FLAIR MR.
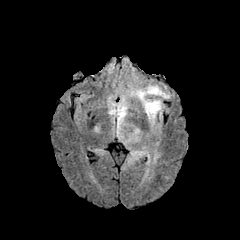
T1-weighted magnetic resonance.
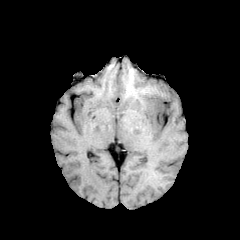
Post-contrast T1-weighted magnetic resonance.
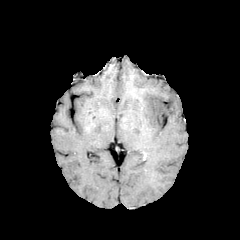
T2-weighted MR image.
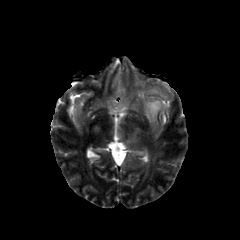
- edema: rect(140, 82, 169, 123); rect(118, 106, 126, 121)
- non-enhancing tumor core: rect(134, 90, 144, 100)